CT image | Image width 398 mm | 512x512 px 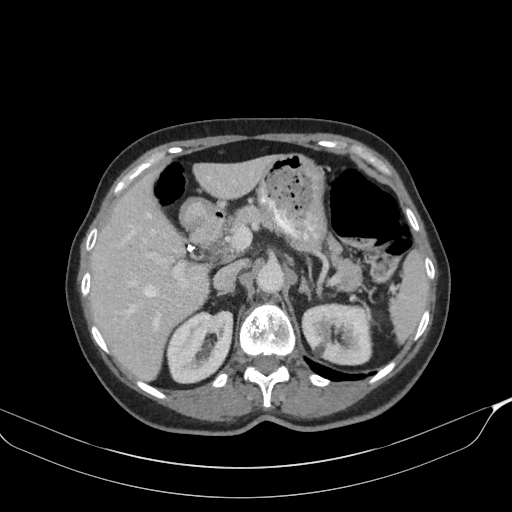 Pancreatic tumor = box=[353, 266, 361, 284].
Pancreas = box=[232, 207, 269, 229]; box=[328, 241, 356, 286].